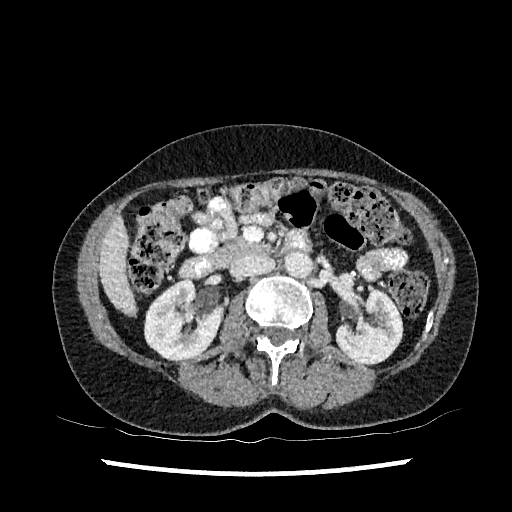

Computed tomography. 512x512 px.
{
  "kidney": [
    "(337, 290, 402, 363)",
    "(145, 280, 221, 359)"
  ],
  "liver": [
    "(99, 218, 135, 313)"
  ]
}